FLAIR MR.
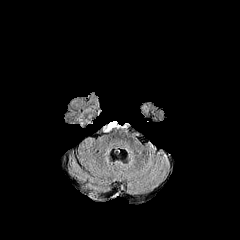
T1-weighted MR.
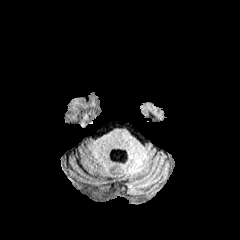
Post-contrast T1-weighted MR image.
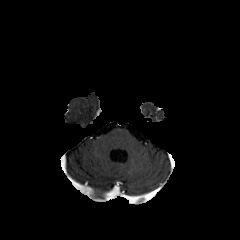
T2-weighted magnetic resonance.
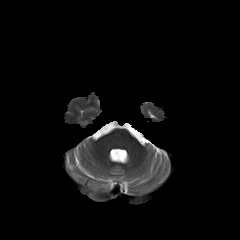
240x240 px
The enhancing tumor is at bbox(82, 188, 102, 200). The non-enhancing tumor core is located at bbox(93, 192, 102, 198).